Image size 240x240. Image width 240 mm. Slice 74 of 155.
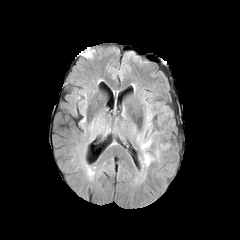
FLAIR MR image.
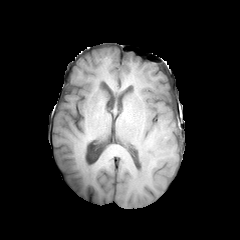
T1-weighted MRI.
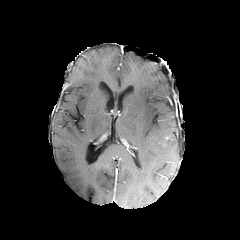
Same slice, post-contrast T1-weighted MRI.
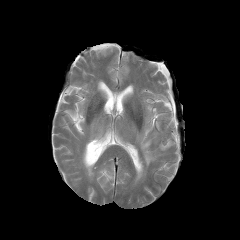
T2-weighted magnetic resonance.
edema: bbox=[159, 142, 169, 149]; bbox=[136, 103, 155, 179]